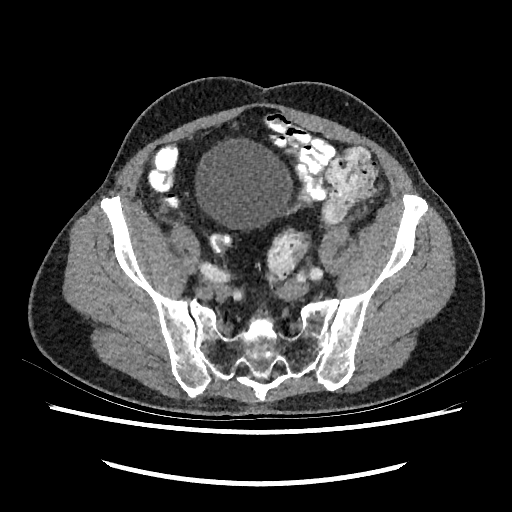 CT image | 512x512

Urinary bladder: bounding box {"x1": 195, "y1": 138, "x2": 292, "y2": 229}.